FLAIR MR image.
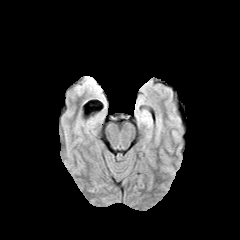
T1-weighted magnetic resonance.
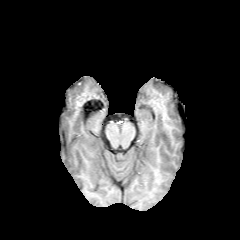
Post-contrast T1-weighted MR.
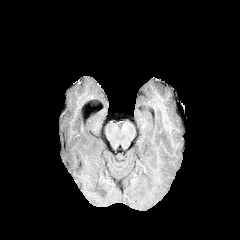
T2-weighted MRI.
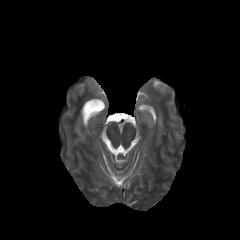
240x240
- edema: (137, 95, 145, 104)